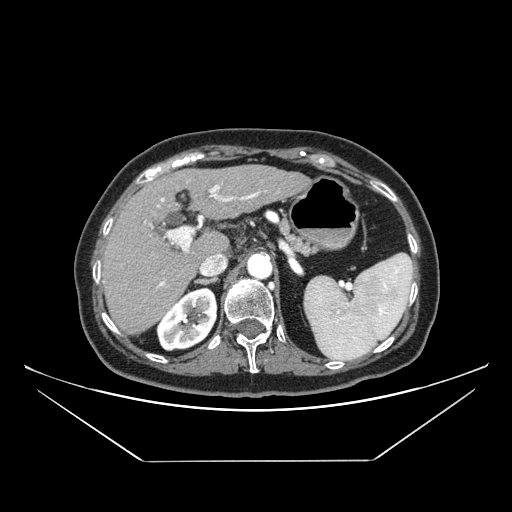 CT.

Findings:
* pancreas: <box>277,217,316,256</box>